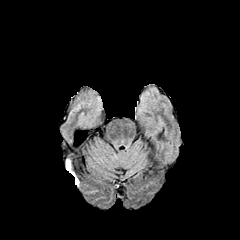
FLAIR MRI.
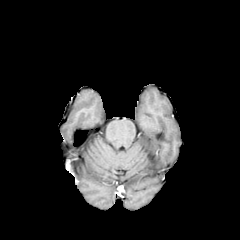
T1-weighted MRI of the same slice.
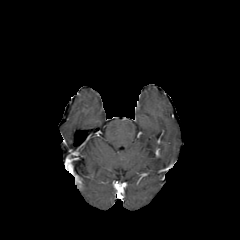
Post-contrast T1-weighted MR.
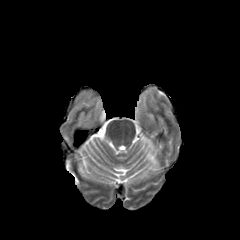
T2-weighted MRI.
240x240
The edema lies within 66,159,79,186.